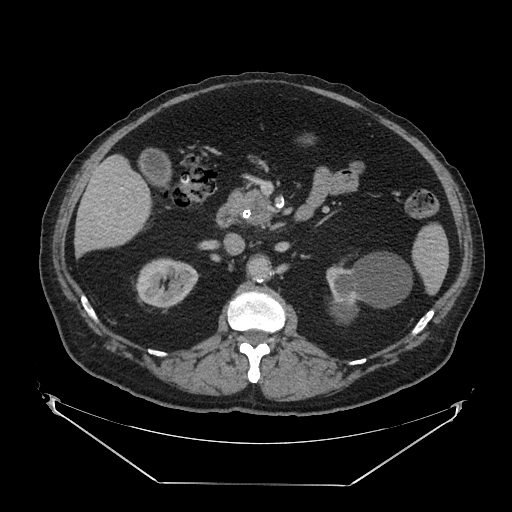 Abdomen, CT slice

2 pancreas regions are bounded by <box>230,191,260,209</box>, <box>252,200,271,222</box>. The pancreatic tumor is located at <box>251,197,266,216</box>.